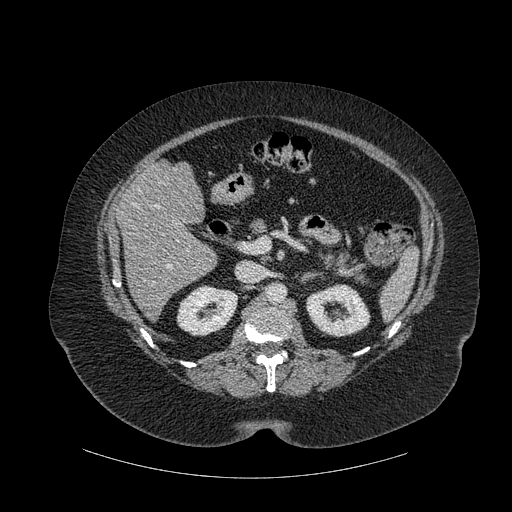

CT
bone: (x1=389, y1=321, x2=400, y2=337), (x1=140, y1=329, x2=153, y2=346), (x1=354, y1=347, x2=369, y2=355), (x1=245, y1=299, x2=290, y2=342), (x1=257, y1=352, x2=286, y2=391), (x1=181, y1=361, x2=195, y2=367) | liver: (x1=116, y1=161, x2=217, y2=316) | kidney: (x1=307, y1=285, x2=369, y2=335), (x1=177, y1=286, x2=237, y2=334)